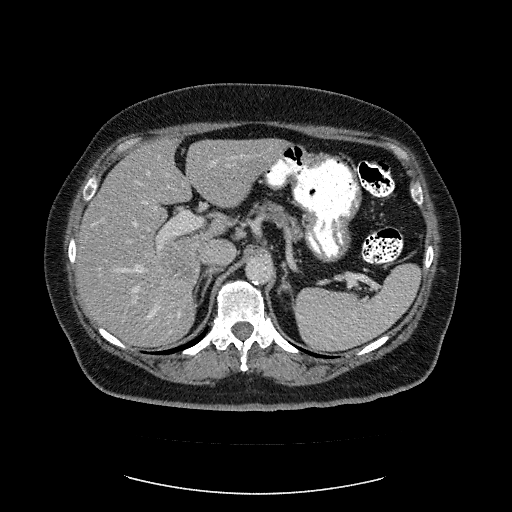
Image size 512x512 | CT scan slice

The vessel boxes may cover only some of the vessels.
Principal 15 of 21 hepatic vessel regions: bounding box (x1=116, y1=265, x2=143, y2=271), (x1=99, y1=268, x2=101, y2=272), (x1=143, y1=201, x2=146, y2=203), (x1=102, y1=217, x2=104, y2=219), (x1=168, y1=314, x2=173, y2=319), (x1=146, y1=308, x2=156, y2=319), (x1=230, y1=154, x2=250, y2=159), (x1=133, y1=222, x2=137, y2=225), (x1=178, y1=312, x2=179, y2=317), (x1=93, y1=223, x2=95, y2=225), (x1=134, y1=287, x2=138, y2=291), (x1=209, y1=161, x2=216, y2=166), (x1=147, y1=172, x2=149, y2=174), (x1=278, y1=159, x2=281, y2=162), (x1=226, y1=164, x2=229, y2=166).
Liver tumor: bounding box (x1=157, y1=247, x2=200, y2=283).